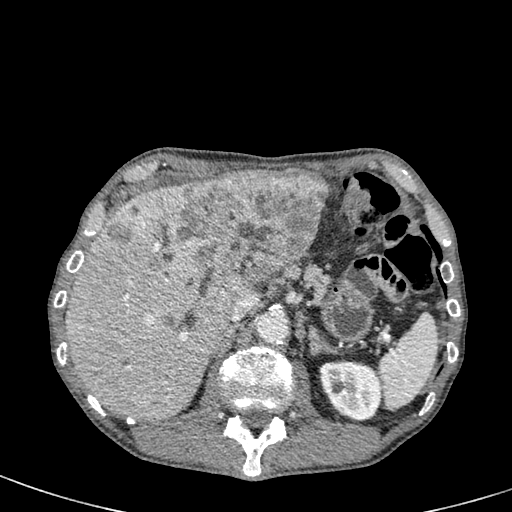
512x512 px | Liver | CT scan slice
liver_lesion:
  - <bbox>108, 223, 131, 241</bbox>
  - <bbox>164, 314, 174, 324</bbox>
  - <bbox>178, 170, 329, 283</bbox>
liver:
  - <bbox>65, 182, 257, 419</bbox>
  - <bbox>263, 168, 316, 175</bbox>
kidney:
  - <bbox>320, 361, 380, 419</bbox>